Image size 512x512 | Liver | CT slice | Slice index 65

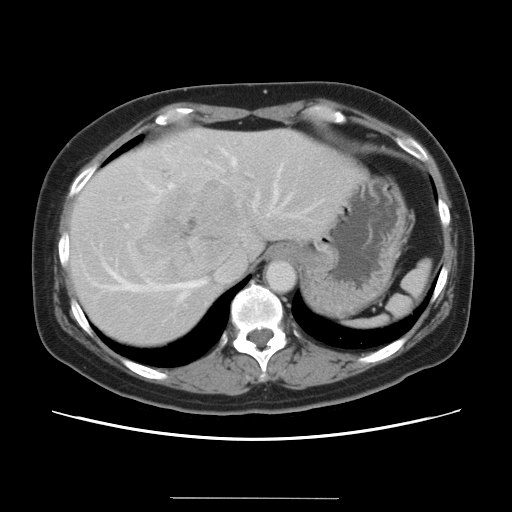

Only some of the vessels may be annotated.
<segmentation partial="true">
  <hepatic_vessel shown="15" total="17">x1=166 y1=280 x2=205 y2=299, x1=282 y1=196 x2=290 y2=205, x1=272 y1=182 x2=277 y2=204, x1=222 y1=151 x2=226 y2=155, x1=267 y1=213 x2=270 y2=216, x1=279 y1=168 x2=280 y2=172, x1=168 y1=184 x2=172 y2=188, x1=230 y1=158 x2=235 y2=165, x1=149 y1=186 x2=155 y2=190, x1=291 y1=207 x2=312 y2=216, x1=157 y1=190 x2=161 y2=194, x1=95 y1=284 x2=106 y2=289, x1=252 y1=194 x2=258 y2=207, x1=125 y1=224 x2=127 y2=227, x1=107 y1=268 x2=162 y2=291</hepatic_vessel>
  <liver_tumor>x1=134 y1=180 x2=246 y2=279</liver_tumor>
</segmentation>